Abdomen; 512x512; CT image
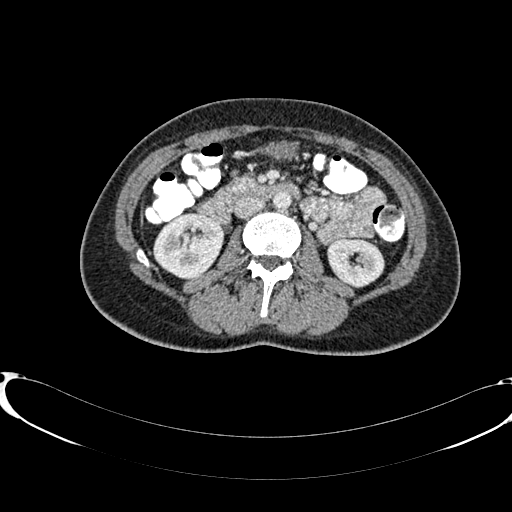 Kidney: bounding box x1=155 y1=215 x2=222 y2=277, x1=329 y1=240 x2=382 y2=285.